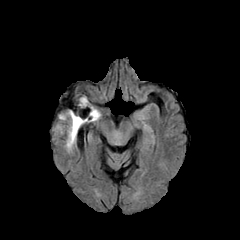
FLAIR magnetic resonance.
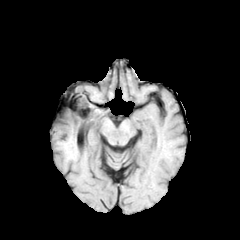
T1-weighted MR of the same slice.
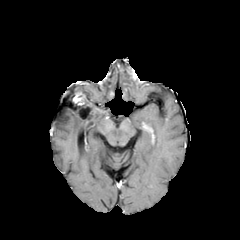
Same slice, post-contrast T1-weighted MRI.
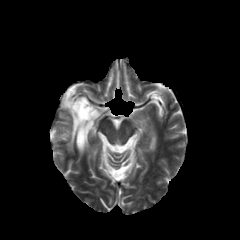
T2-weighted MR image.
Brain | 240x240 px
Edema = 55,108,101,150.
Non-enhancing tumor core = 78,97,86,110; 72,111,89,127.